Computed tomography | Field of view 348 mm wide, 0.80 mm slice spacing | Slice index 413 | 512x512 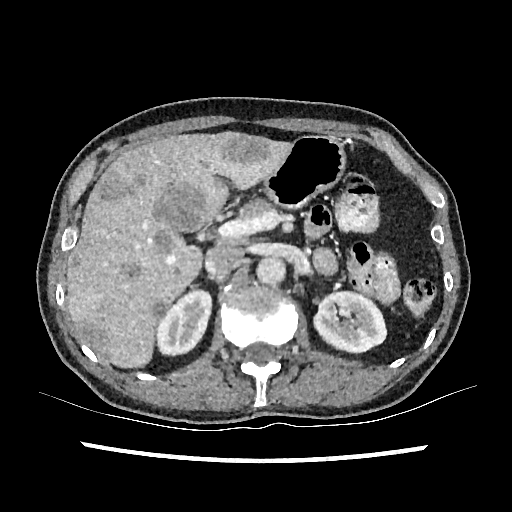
2 kidney regions are located at bbox(157, 291, 210, 355); bbox(314, 292, 386, 352). 9 focal liver lesion regions are located at bbox(98, 172, 128, 201); bbox(152, 301, 169, 318); bbox(125, 263, 140, 279); bbox(80, 325, 107, 354); bbox(70, 255, 80, 267); bbox(153, 184, 205, 230); bbox(153, 229, 172, 253); bbox(216, 135, 271, 166); bbox(133, 174, 145, 186). The liver appears at bbox(67, 132, 290, 367).